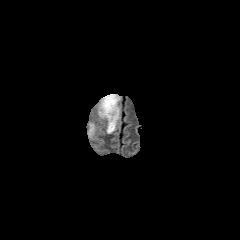
FLAIR MRI.
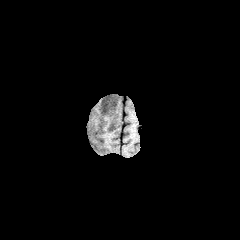
Same slice, T1-weighted MR.
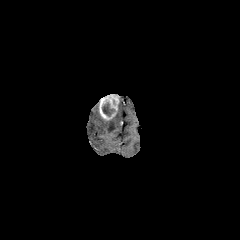
Post-contrast T1-weighted MRI.
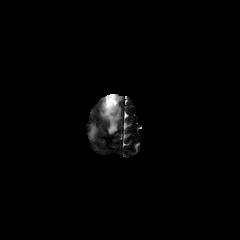
T2-weighted magnetic resonance.
Brain.
Enhancing tumor: bounding box x1=99, y1=94, x2=118, y2=119.
Edema: bounding box x1=87, y1=122, x2=96, y2=138; x1=106, y1=104, x2=120, y2=133.